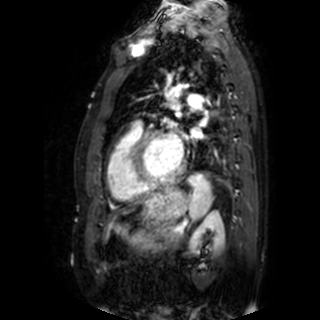
Cardiac; MR

Left atrium = box=[191, 128, 203, 138]; box=[172, 135, 183, 156].